Liver. 512x512. Image width 373 mm. Slice 394 of 771. CT scan slice.
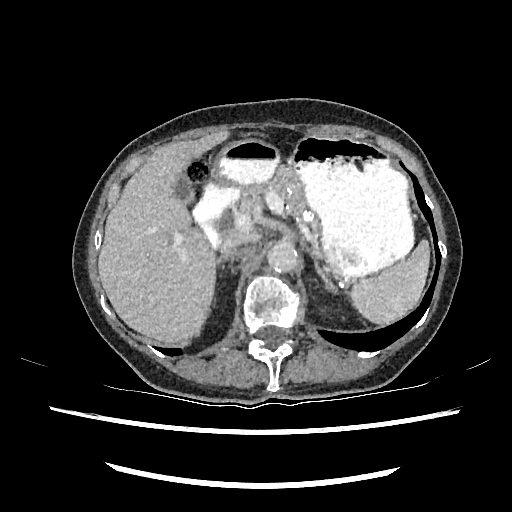 Annotated regions:
* liver: 99,131,227,341